Abdomen, CT image, 512x512 px, Image width 330 mm
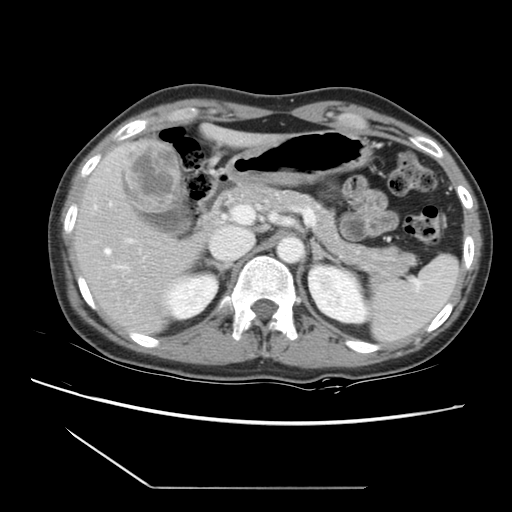 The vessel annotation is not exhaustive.
The liver tumor is at {"x1": 126, "y1": 143, "x2": 179, "y2": 210}. 8 hepatic vessel regions are located at {"x1": 112, "y1": 155, "x2": 116, "y2": 157}, {"x1": 107, "y1": 168, "x2": 109, "y2": 171}, {"x1": 93, "y1": 205, "x2": 96, "y2": 209}, {"x1": 118, "y1": 149, "x2": 123, "y2": 153}, {"x1": 110, "y1": 203, "x2": 111, "y2": 205}, {"x1": 114, "y1": 266, "x2": 128, "y2": 272}, {"x1": 104, "y1": 249, "x2": 111, "y2": 255}, {"x1": 126, "y1": 239, "x2": 133, "y2": 243}.